Abdomen; Image width 370 mm; Slice 28 of 60; CT image

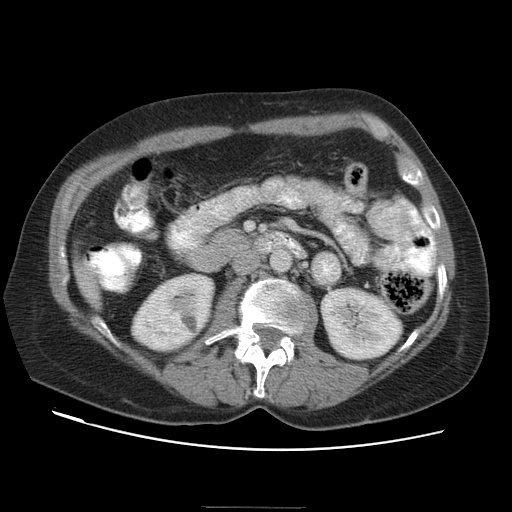

The pancreas is located at left=192, top=226, right=254, bottom=272.